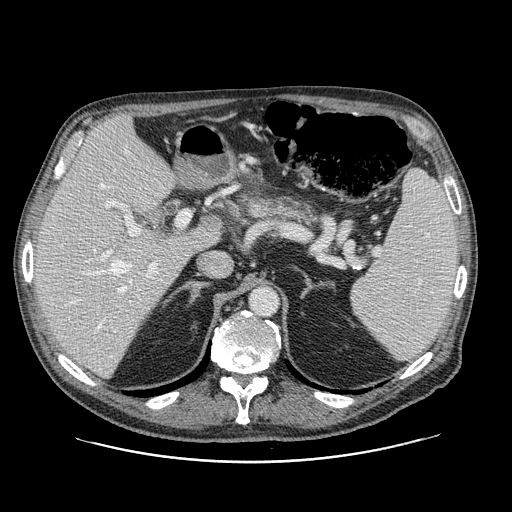
Abdomen, CT scan slice
The pancreas is bounded by <bbox>248, 196, 314, 223</bbox>.